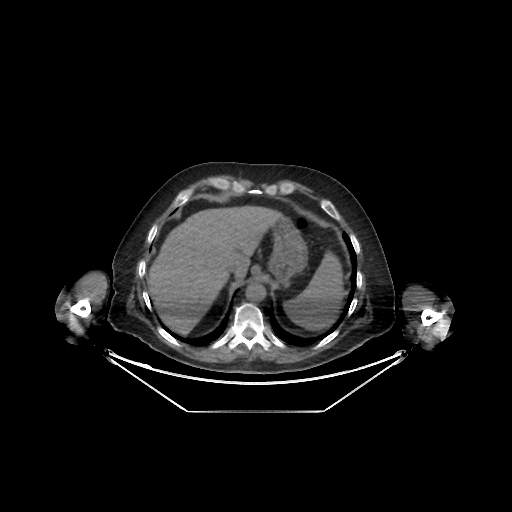 CT scan slice, Liver
Annotated regions:
- liver: (146,206,278,334)